Brain; CT scan slice; Slice index 624

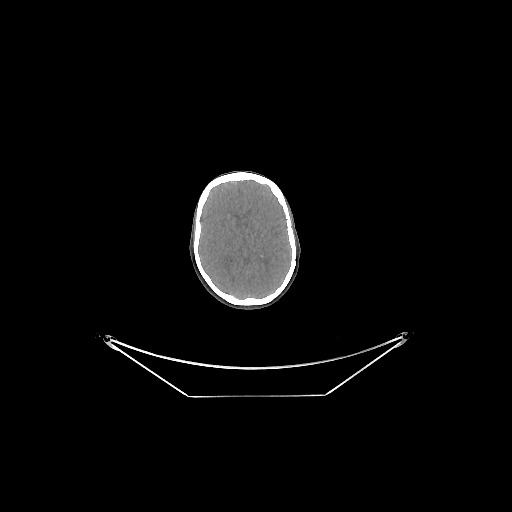
The brain is located at <bbox>198, 180, 291, 299</bbox>.